CT scan slice, Slice 516 of 836 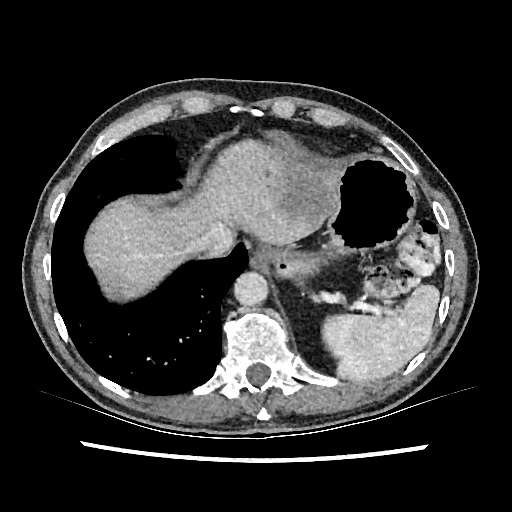
Segmented structures:
• liver: bbox(89, 140, 337, 298)
• hepatic lesion: bbox(274, 173, 337, 225)